Field of view 500 mm wide, 1.50 mm slice spacing; Abdomen; CT slice; Slice 124 of 148 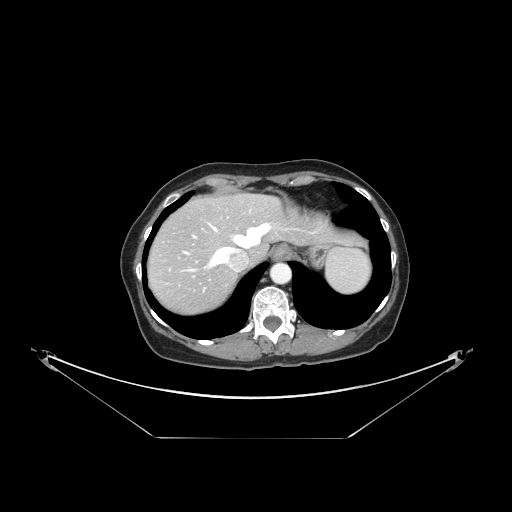

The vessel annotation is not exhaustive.
The hepatic vessel is bounded by 234 224 270 247.